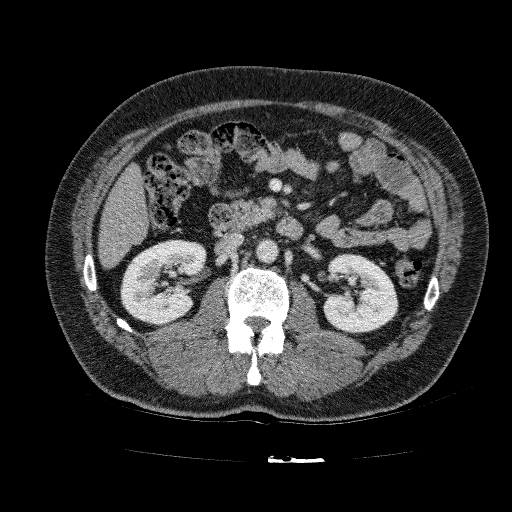 Liver. Computed tomography. The liver appears at region(99, 164, 148, 267). 2 kidney regions are located at region(121, 240, 205, 323); region(324, 255, 397, 331).